Slice 66 of 114; CT slice; Image width 367 mm; 512x512

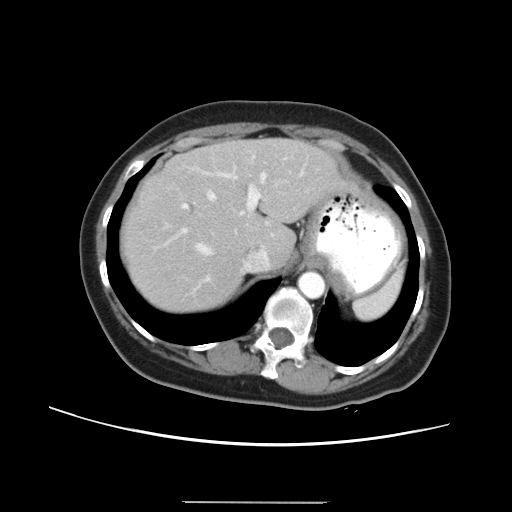 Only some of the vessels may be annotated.
{
  "hepatic_vessel": [
    "l=261, t=173, r=265, b=182",
    "l=182, t=204, r=187, b=207",
    "l=247, t=185, r=260, b=208",
    "l=196, t=243, r=210, b=254",
    "l=218, t=169, r=236, b=178",
    "l=261, t=251, r=266, b=254",
    "l=207, t=191, r=214, b=199",
    "l=240, t=211, r=243, b=213"
  ]
}